CT scan slice, Slice 320 of 654, Liver, Field of view 400x400 mm 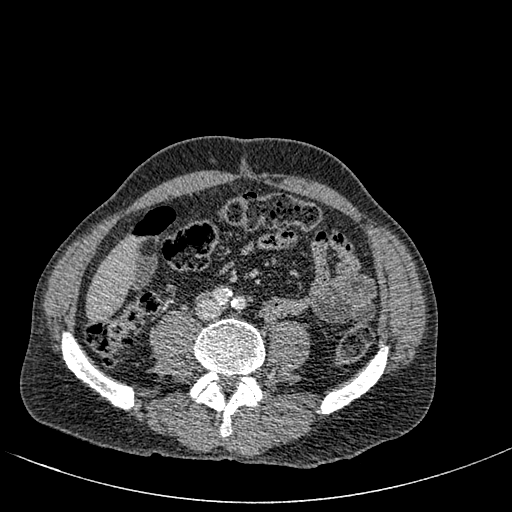
liver:
  - left=87, top=239, right=135, bottom=319